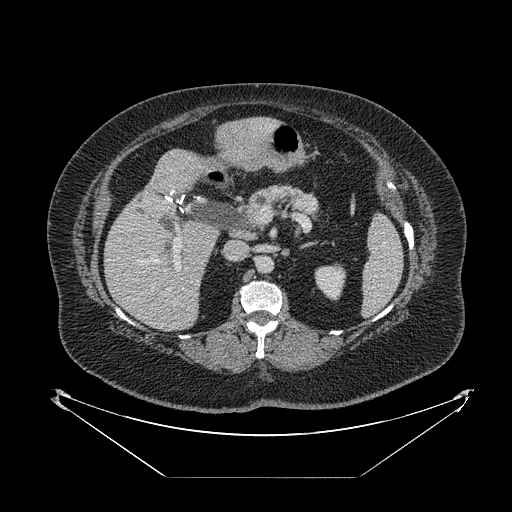

CT
Pancreas — bbox(247, 184, 322, 219).